Field of view 409x409 mm | Pelvis | CT
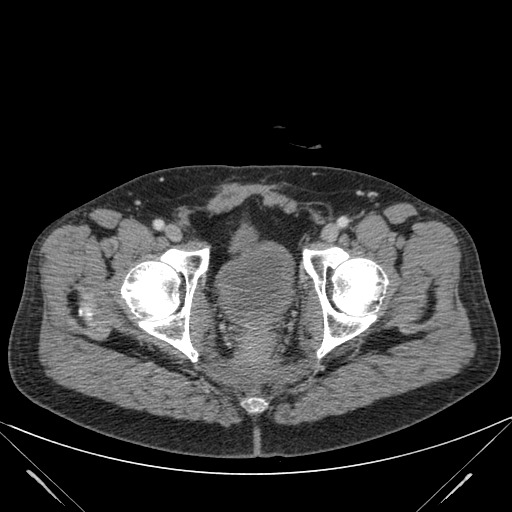
* urinary bladder: 215,240,295,328